FLAIR MR image.
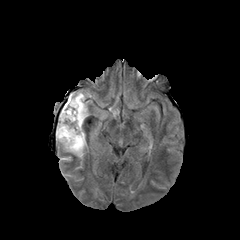
T1-weighted MR image.
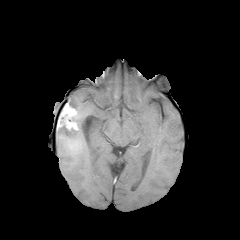
Post-contrast T1-weighted MRI.
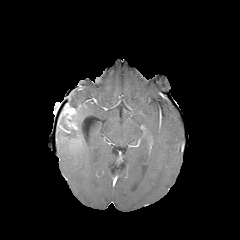
T2-weighted magnetic resonance.
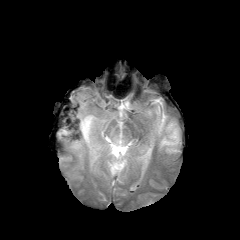
Brain | 240x240
<segmentation>
  <edema>56, 90, 96, 159</edema>
  <enhancing_tumor>64, 106, 76, 121</enhancing_tumor>
  <non-enhancing_tumor_core>68, 140, 77, 148; 72, 105, 81, 117; 58, 102, 79, 135</non-enhancing_tumor_core>
</segmentation>